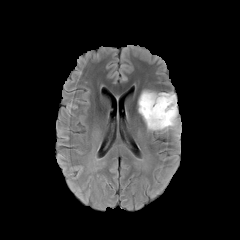
FLAIR MR.
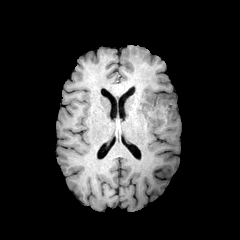
T1-weighted MRI of the same slice.
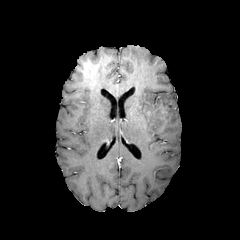
Same slice, post-contrast T1-weighted MR.
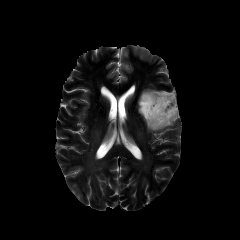
T2-weighted MRI.
Brain
Edema — x1=138, y1=89, x2=178, y2=133.
Non-enhancing tumor core — x1=142, y1=94, x2=175, y2=123.